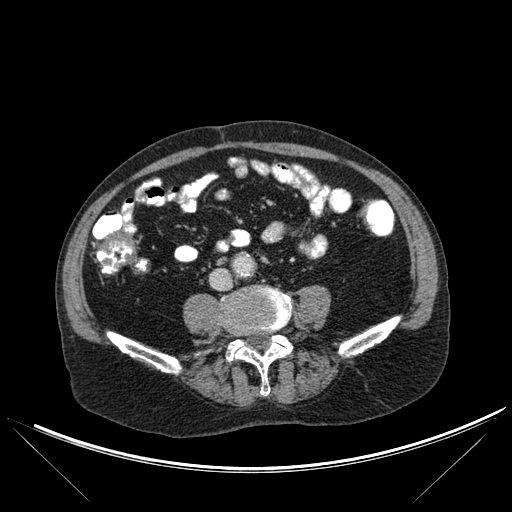 512x512 px, CT scan slice

4 bone regions are located at (x1=227, y1=335, x2=292, y2=395), (x1=107, y1=332, x2=181, y2=373), (x1=222, y1=288, x2=291, y2=333), (x1=339, y1=316, x2=400, y2=356).